CT 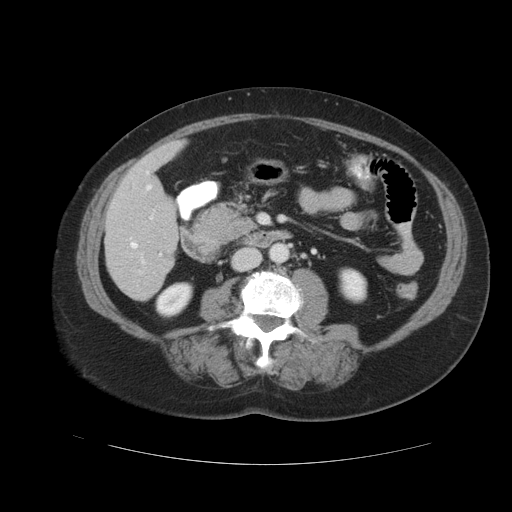

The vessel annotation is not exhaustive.
3 hepatic vessel regions appear at bbox=[150, 216, 152, 218]; bbox=[147, 185, 150, 189]; bbox=[131, 243, 136, 247].